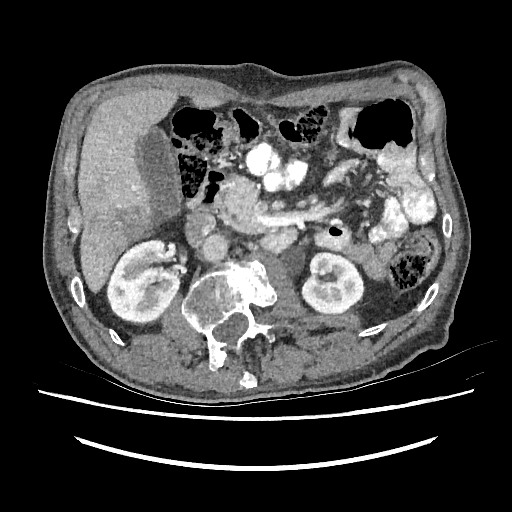

CT scan slice

Liver lesion at bbox(113, 243, 125, 255); bbox(87, 206, 147, 242); bbox(88, 185, 104, 199).
Kidney at bbox(108, 241, 179, 321); bbox(302, 253, 363, 313).
Liver at bbox(193, 96, 221, 107); bbox(78, 89, 176, 291).